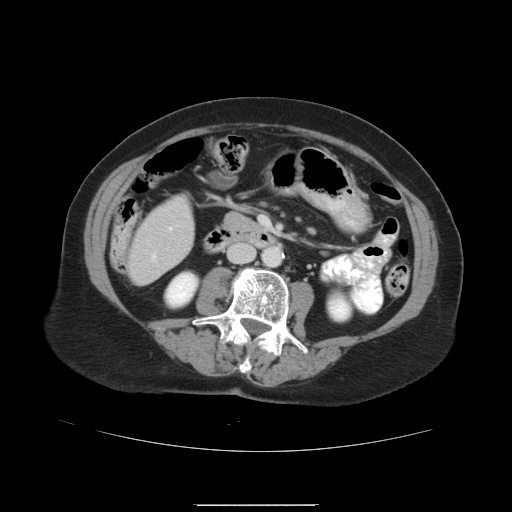
Computed tomography
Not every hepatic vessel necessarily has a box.
* hepatic vessel: <box>170,227,172,229</box>, <box>153,254,156,259</box>